CT. 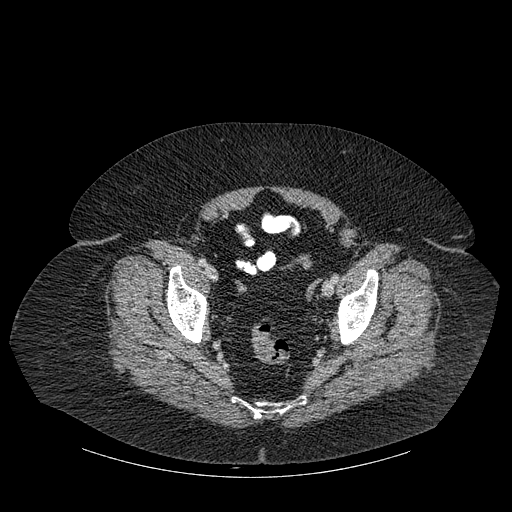

<segmentation>
  <bone>(167, 266, 206, 342), (338, 269, 378, 344), (232, 396, 306, 418)</bone>
</segmentation>